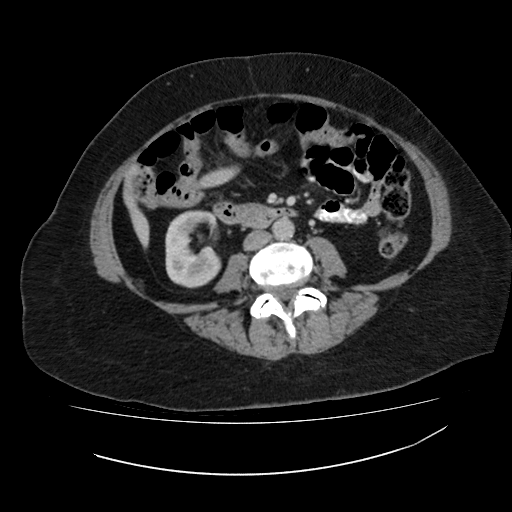

CT slice. 512x512.

{
  "liver": [
    "125:193:148:245",
    "200:170:232:186",
    "126:166:137:179"
  ],
  "kidney": [
    "166:211:220:287"
  ]
}